512x512 px | Slice index 33 | CT image

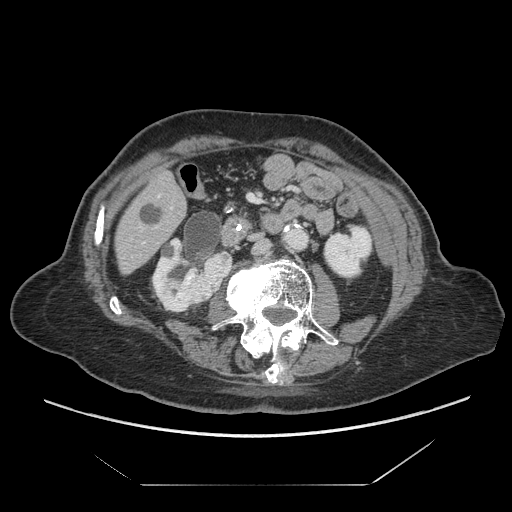 Pancreas = (x1=221, y1=197, x2=250, y2=217).